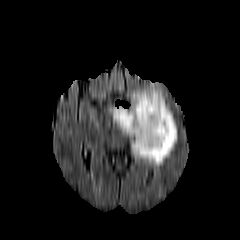
FLAIR MR image.
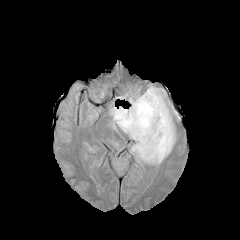
T1-weighted MR.
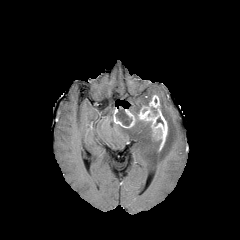
Same slice, post-contrast T1-weighted MRI.
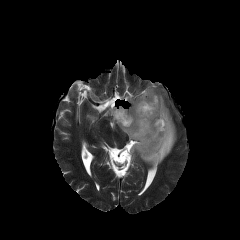
T2-weighted MRI.
Image size 240x240, Head
{
  "enhancing_tumor": [
    "(113, 94, 167, 150)"
  ],
  "non-enhancing_tumor_core": [
    "(115, 108, 132, 125)"
  ],
  "edema": [
    "(117, 84, 176, 167)"
  ]
}